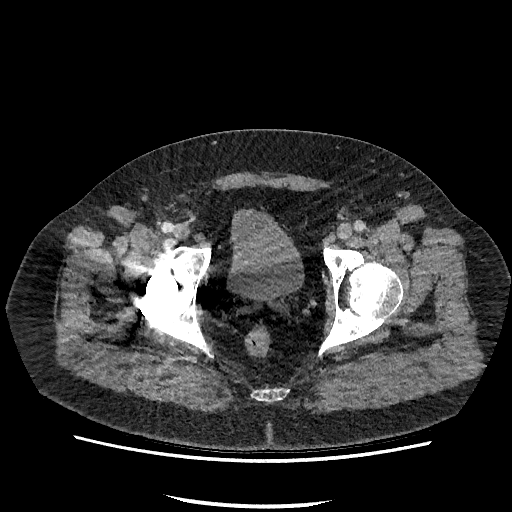 Pelvis | CT image

<segmentation>
  <urinary_bladder><bbox>229, 208, 304, 304</bbox></urinary_bladder>
</segmentation>